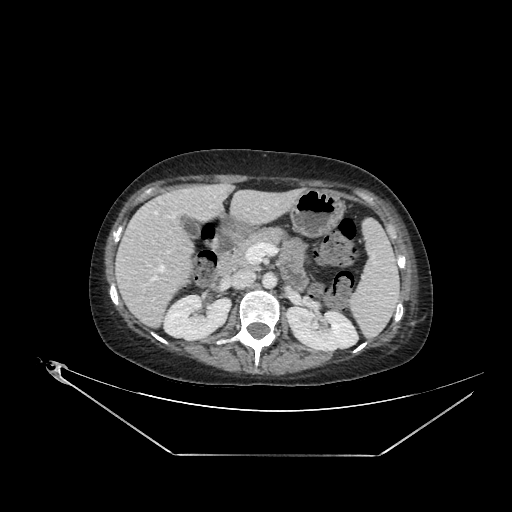

Image size 512x512; CT scan slice

Annotated regions:
- kidney: [287,307,357,350], [164,295,230,339]
- liver: [114,184,235,328]